CT. Slice 73/97. Liver.
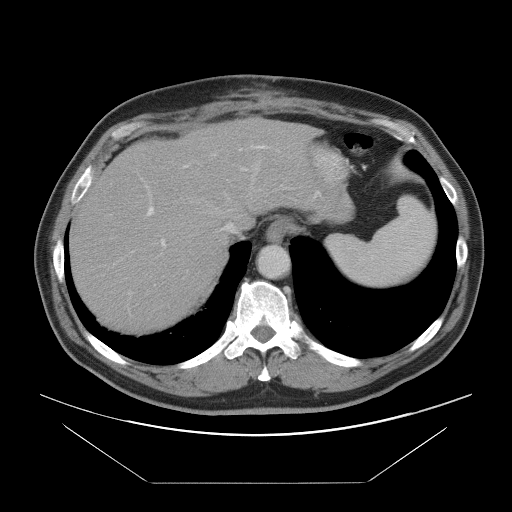

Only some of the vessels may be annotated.
hepatic vessel: (x1=184, y1=164, x2=188, y2=166), (x1=242, y1=168, x2=246, y2=170), (x1=162, y1=240, x2=164, y2=244), (x1=129, y1=292, x2=131, y2=293), (x1=213, y1=153, x2=215, y2=155), (x1=259, y1=145, x2=264, y2=147), (x1=148, y1=206, x2=153, y2=214)